Image size 512x512, CT scan slice
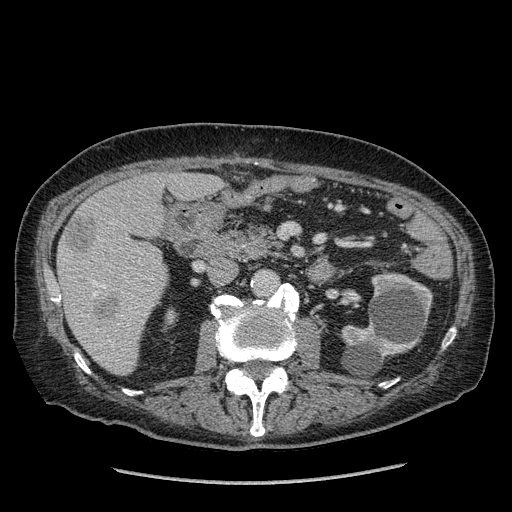

{
  "liver": [
    "(57,172,223,375)"
  ],
  "kidney": [
    "(342,322,418,357)",
    "(372,273,432,317)"
  ],
  "hepatic_lesion": [
    "(68,215,94,251)",
    "(95,295,117,318)"
  ]
}